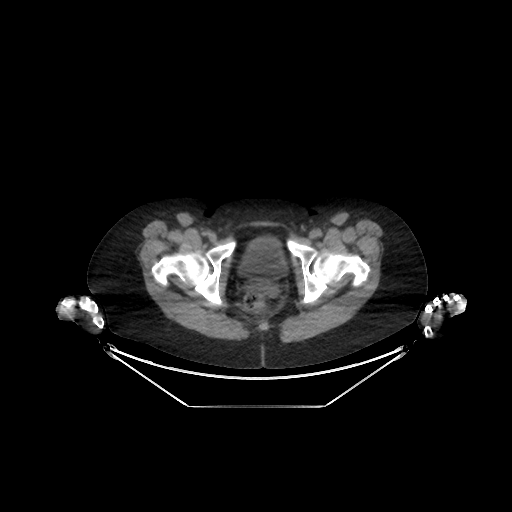

Pelvis | CT scan slice
The urinary bladder is bounded by [237,233,288,278].